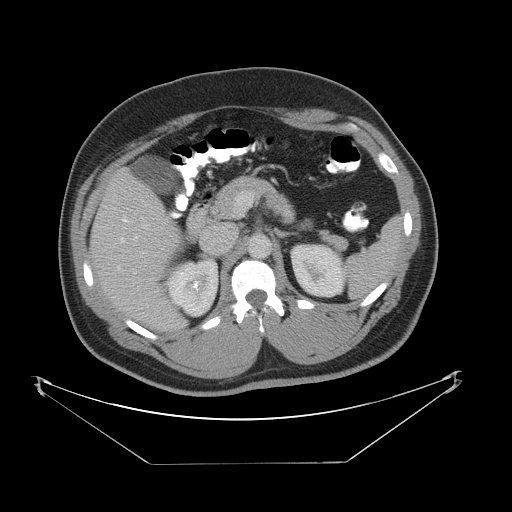

CT.
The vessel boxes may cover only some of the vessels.
Hepatic vessel: l=204, t=228, r=235, b=252.